Slice 111 of 148. Computed tomography. Abdomen.
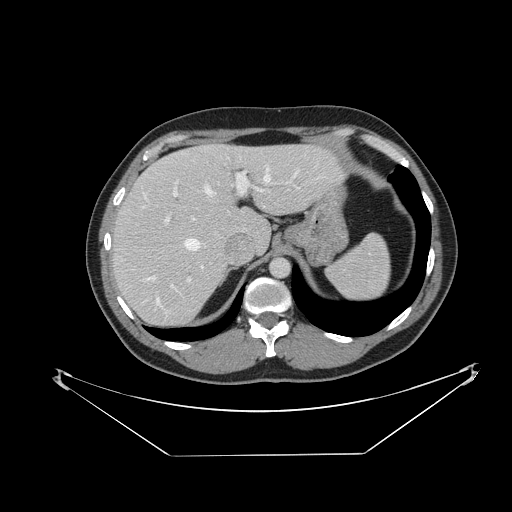

Spleen: bbox=[329, 235, 389, 300].